FLAIR MR.
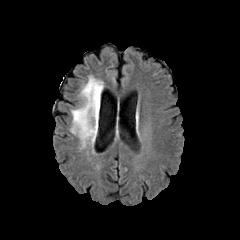
T1-weighted MR.
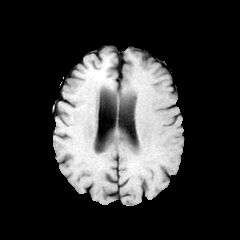
Post-contrast T1-weighted MR image.
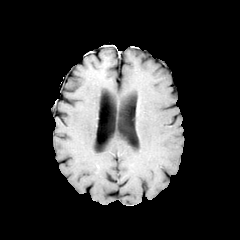
T2-weighted MRI.
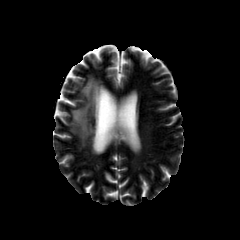
Head
Segmented structures:
* edema: region(70, 75, 103, 146)